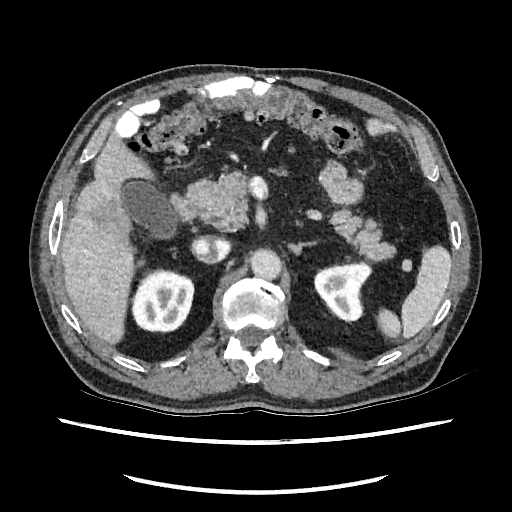 CT scan slice

<segmentation>
  <hepatic_lesion>(94,202,129,236)</hepatic_lesion>
  <kidney>(132,269,193,332), (314,262,371,321)</kidney>
  <liver>(63,136,149,343)</liver>
</segmentation>